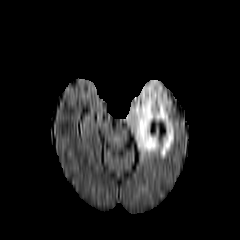
FLAIR magnetic resonance.
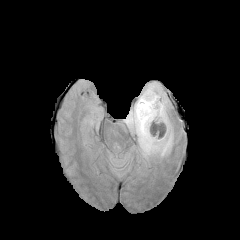
Same slice, T1-weighted MRI.
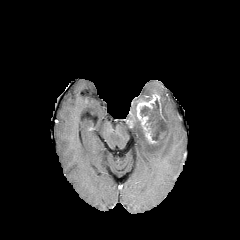
Same slice, post-contrast T1-weighted MR image.
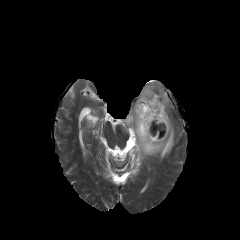
T2-weighted MR of the same slice.
Brain
Non-enhancing tumor core: x1=126 y1=112 x2=137 y2=121.
Edema: x1=127 y1=82 x2=174 y2=157.
Enhancing tumor: x1=136 y1=94 x2=159 y2=142.